Field of view 496 mm wide, 0.80 mm slice spacing, CT slice, 512x512

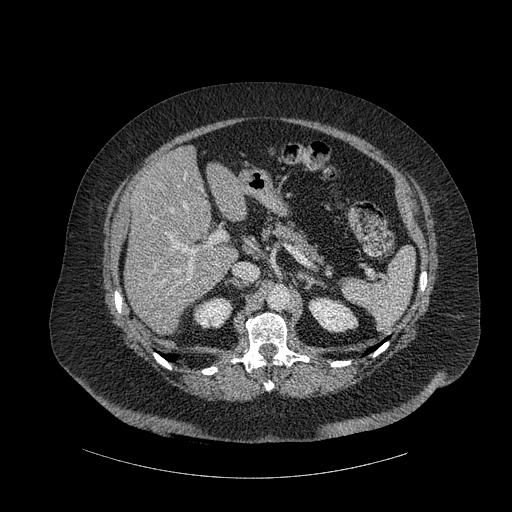
<segmentation>
  <liver>[124, 145, 237, 335], [207, 163, 246, 217]</liver>
  <bone>[153, 353, 171, 369], [373, 342, 388, 356], [331, 361, 350, 366], [231, 313, 309, 371], [420, 272, 426, 290], [202, 367, 217, 374], [115, 291, 121, 312], [264, 381, 273, 390]</bone>
  <lung>[364, 345, 378, 354], [163, 355, 177, 361]</lung>
  <kidney>[195, 299, 231, 327], [309, 298, 356, 331]</kidney>
</segmentation>